CT scan slice, 512x512
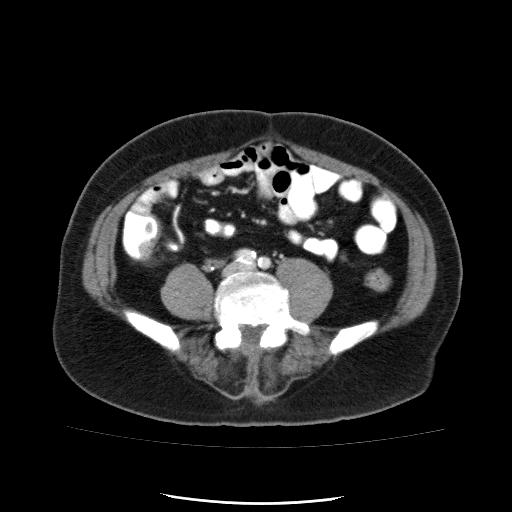

Colon tumor at 138:238:155:257, 145:223:152:232.